Abdomen; Image size 512x512; Slice 15 of 39; CT image
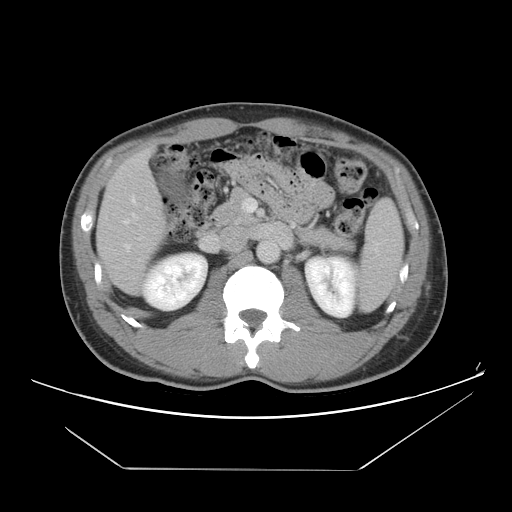
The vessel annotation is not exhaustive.
Findings:
- hepatic vessel: left=131, top=213, right=137, bottom=219; left=131, top=195, right=135, bottom=202; left=124, top=244, right=130, bottom=250; left=124, top=220, right=129, bottom=223